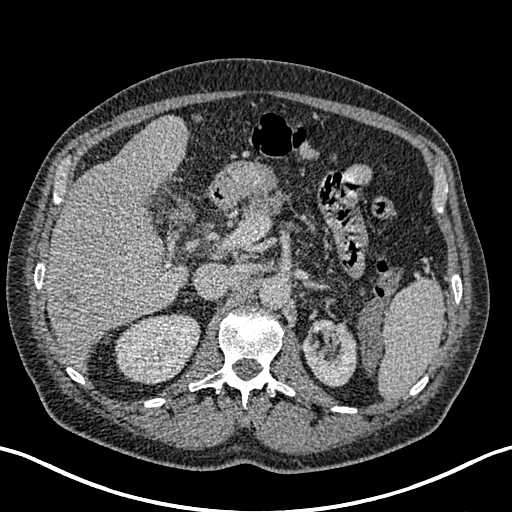

CT image; 512x512
{
  "kidney": [
    "bbox=[303, 321, 355, 385]",
    "bbox=[116, 315, 199, 382]"
  ],
  "liver": [
    "bbox=[46, 116, 188, 371]"
  ],
  "liver_lesion": [
    "bbox=[89, 311, 96, 321]",
    "bbox=[55, 282, 82, 319]"
  ]
}